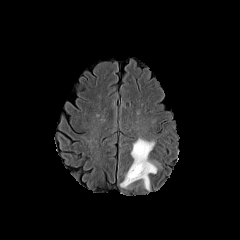
FLAIR MR image.
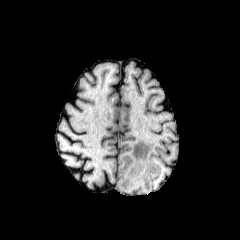
T1-weighted MR.
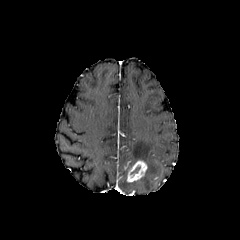
Post-contrast T1-weighted MR image.
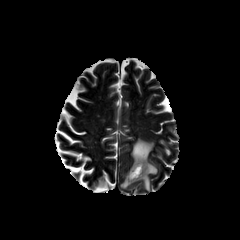
Same slice, T2-weighted MRI.
Brain | Image size 240x240
enhancing_tumor:
  - 125:159:147:182
edema:
  - 131:137:157:190
  - 120:179:132:187